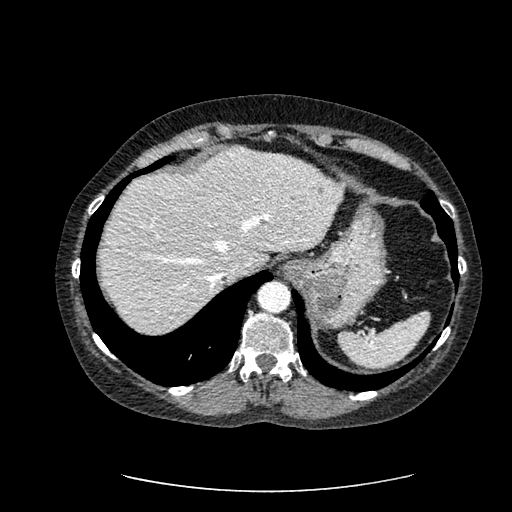

CT image.
{"focal_liver_lesion": ["316,186,323,194"], "liver": ["99,148,339,332"]}